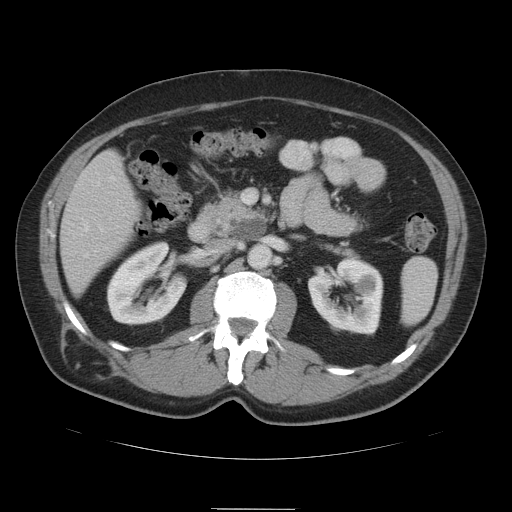 CT
<segmentation>
  <pancreas>(204, 190, 266, 240)</pancreas>
  <pancreatic_tumor>(229, 219, 263, 240)</pancreatic_tumor>
</segmentation>